Image width 240 mm, 240x240 px, Slice 131 of 155
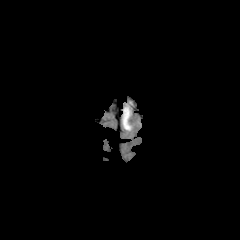
FLAIR MRI.
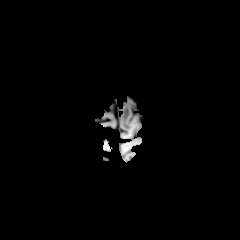
T1-weighted MR image.
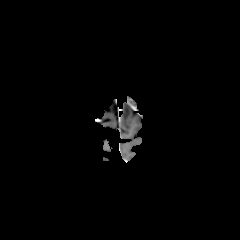
Post-contrast T1-weighted MR.
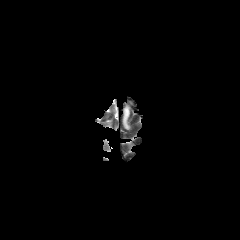
Same slice, T2-weighted magnetic resonance.
{
  "edema": [
    "region(123, 106, 130, 130)"
  ]
}